CT slice
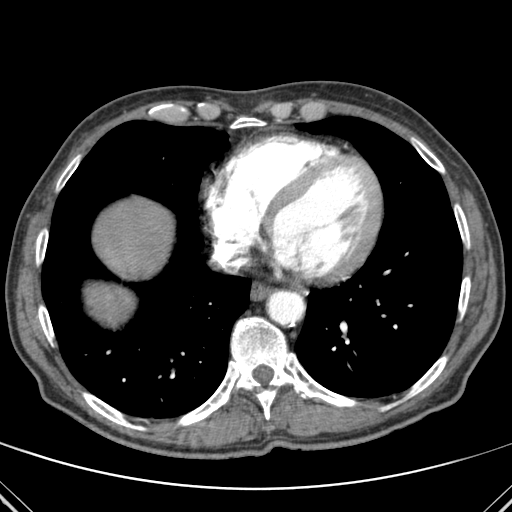

{
  "bone": [
    "x1=454 y1=204 x2=469 y2=245",
    "x1=458 y1=277 x2=470 y2=315",
    "x1=408 y1=356 x2=446 y2=396",
    "x1=413 y1=139 x2=444 y2=172",
    "x1=38 y1=306 x2=53 y2=343",
    "x1=231 y1=117 x2=264 y2=128",
    "x1=178 y1=317 x2=356 y2=425",
    "x1=56 y1=155 x2=80 y2=188",
    "x1=149 y1=104 x2=172 y2=113",
    "x1=83 y1=393 x2=144 y2=430",
    "x1=36 y1=229 x2=47 y2=263"
  ],
  "liver": [
    "x1=93 y1=197 x2=170 y2=279",
    "x1=87 y1=283 x2=130 y2=318"
  ],
  "lung": [
    "x1=296 y1=117 x2=462 y2=397",
    "x1=41 y1=120 x2=250 y2=417"
  ]
}